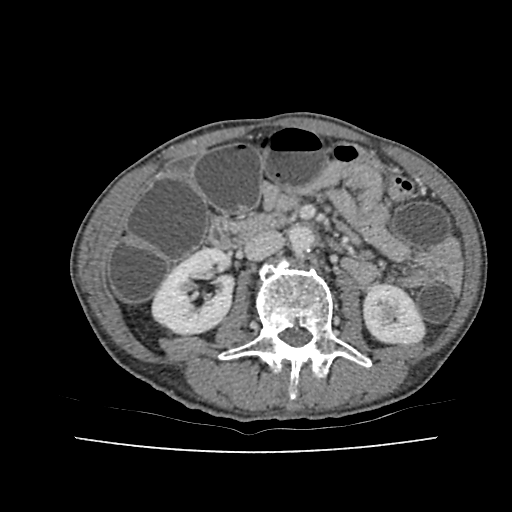 512x512 px. CT slice.

2 kidney regions are located at <bbox>364, 285, 423, 343</bbox>, <bbox>153, 249, 232, 333</bbox>.